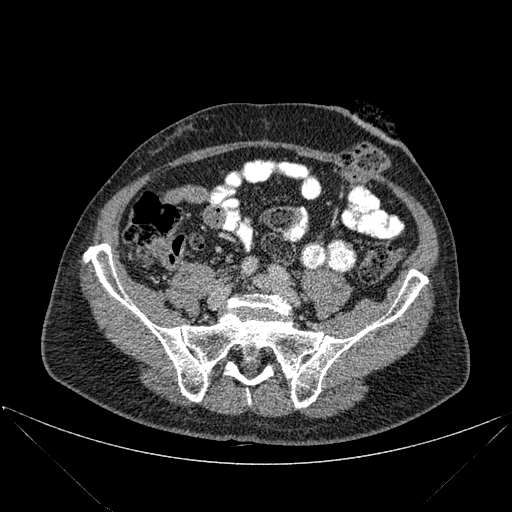 CT slice; Image size 512x512
2 bone regions are bounded by (x1=84, y1=244, x2=428, y2=407), (x1=225, y1=362, x2=272, y2=384).